Liver. CT. 512x512 px.
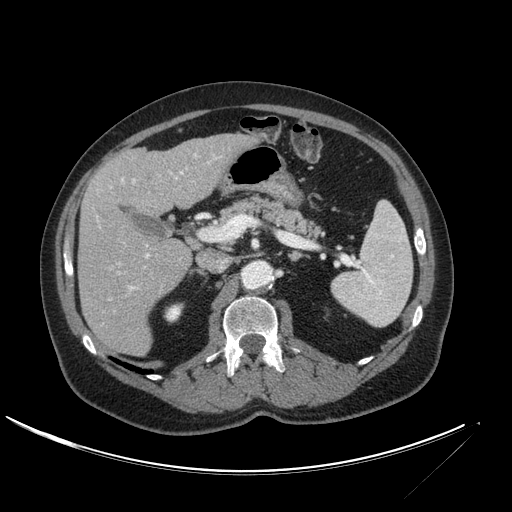 Liver at x1=78 y1=134 x2=257 y2=356.
Hepatic lesion at x1=96 y1=209 x2=109 y2=219.
Kidney at x1=166 y1=306 x2=179 y2=319.